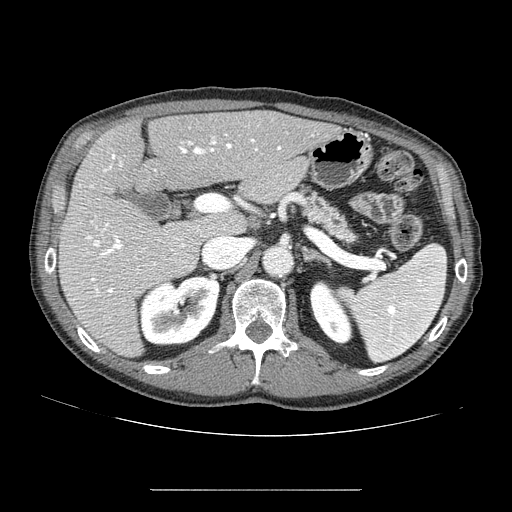 CT
The pancreas lies within <bbox>301, 188, 357, 244</bbox>.